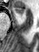

MR. 39x52 px. anterior_hippocampus:
  - (13,7,23,15)